Abdomen | 512x512 | CT image | Slice 37 of 47
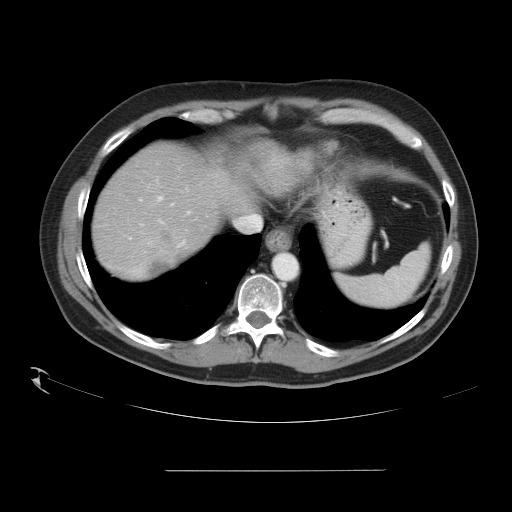 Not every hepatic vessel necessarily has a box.
Liver tumor: (149,259,165,274).